CT, Abdomen, Slice index 639 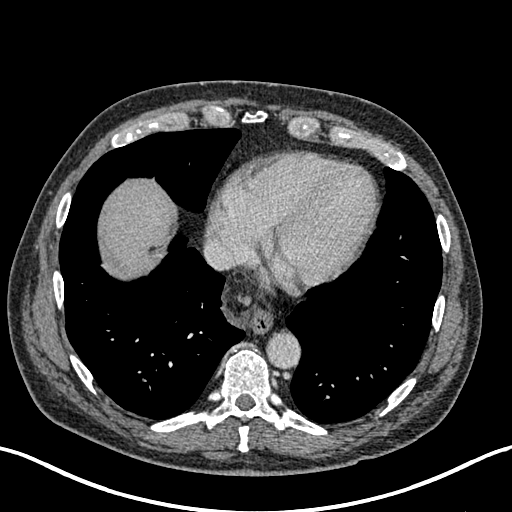
<segmentation>
  <liver>bbox(98, 178, 176, 275)</liver>
  <hepatic_lesion>bbox(146, 244, 157, 254)</hepatic_lesion>
</segmentation>